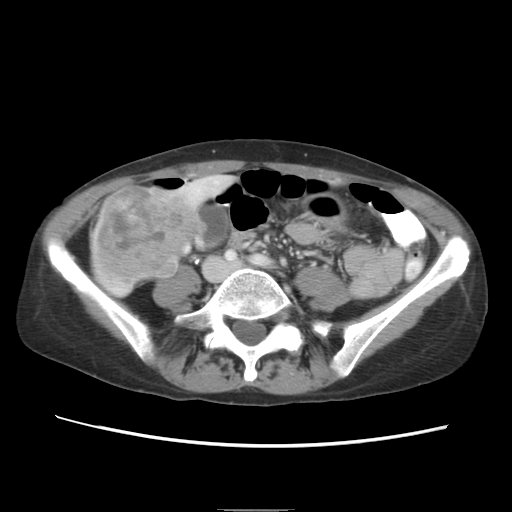

Image size 512x512. Abdomen. Computed tomography. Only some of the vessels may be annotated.
hepatic vessel: rect(215, 181, 217, 182) | liver tumor: rect(94, 190, 193, 286)